Head, Image size 240x240, Field of view 240 mm wide, 1.00 mm slice spacing
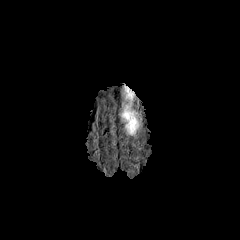
FLAIR MR.
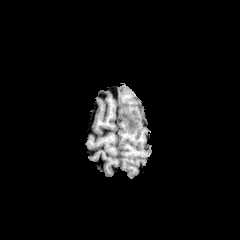
Same slice, T1-weighted MR image.
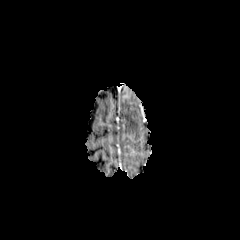
Post-contrast T1-weighted MR of the same slice.
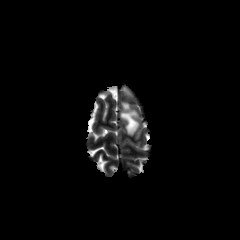
T2-weighted MRI.
Findings:
- edema: 118, 97, 142, 137